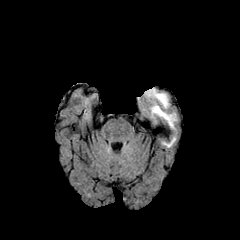
FLAIR MRI.
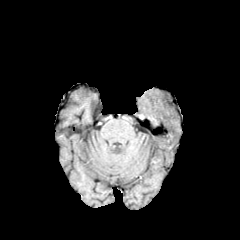
T1-weighted magnetic resonance.
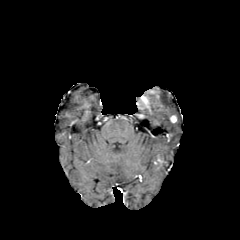
Same slice, post-contrast T1-weighted MR image.
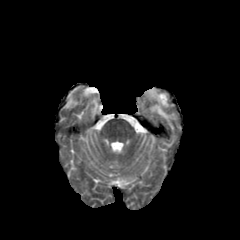
T2-weighted MRI.
Head.
Enhancing tumor at l=138, t=89, r=159, b=109.
Non-enhancing tumor core at l=149, t=94, r=157, b=110.
Edema at l=162, t=136, r=175, b=147; l=151, t=93, r=174, b=129.